CT slice. 512x512.
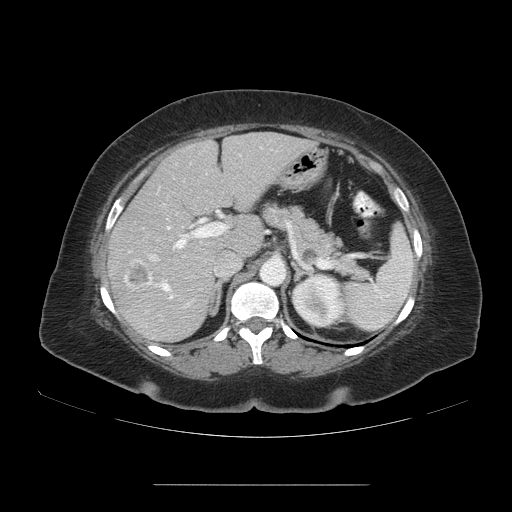

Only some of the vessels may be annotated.
liver_tumor:
  - x1=123 y1=259 x2=152 y2=289
hepatic_vessel:
  - x1=169 y1=295 x2=171 y2=298
  - x1=174 y1=218 x2=228 y2=249
  - x1=158 y1=282 x2=168 y2=289
  - x1=166 y1=225 x2=170 y2=229
  - x1=214 y1=254 x2=240 y2=276
  - x1=149 y1=255 x2=157 y2=261
  - x1=216 y1=210 x2=222 y2=216